Image size 512x512; Field of view 350 mm wide, 0.70 mm slice spacing; CT scan slice; Slice index 417
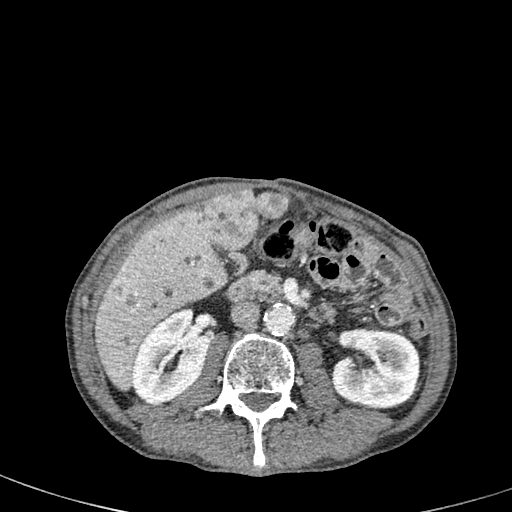
Liver lesion — {"x1": 194, "y1": 190, "x2": 287, "y2": 249}, {"x1": 112, "y1": 287, "x2": 121, "y2": 296}.
Liver — {"x1": 94, "y1": 206, "x2": 227, "y2": 389}.
Kidney — {"x1": 333, "y1": 329, "x2": 418, "y2": 407}, {"x1": 132, "y1": 310, "x2": 212, "y2": 404}.